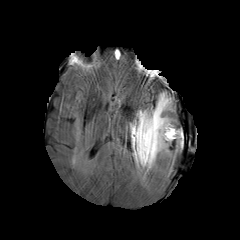
FLAIR magnetic resonance.
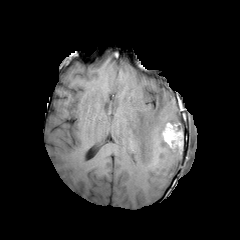
T1-weighted magnetic resonance.
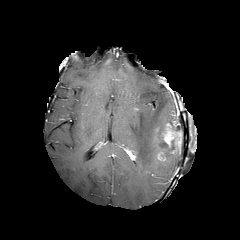
Post-contrast T1-weighted MR.
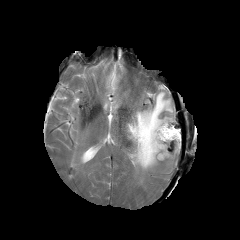
T2-weighted MRI of the same slice.
Head
non-enhancing tumor core: bbox(164, 138, 180, 153) | edema: bbox(127, 92, 181, 171) | enhancing tumor: bbox(162, 124, 179, 143)